FLAIR MR.
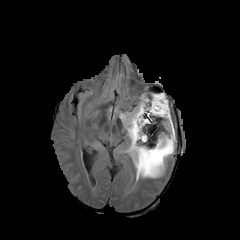
T1-weighted MRI.
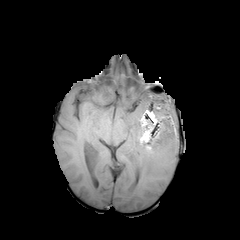
Post-contrast T1-weighted MR.
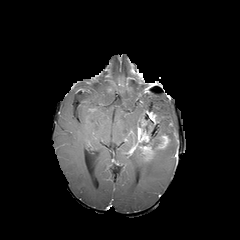
T2-weighted MR.
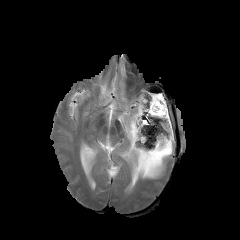
The non-enhancing tumor core appears at left=132, top=110, right=156, bottom=151. 3 enhancing tumor regions are located at left=137, top=127, right=147, bottom=139; left=158, top=136, right=169, bottom=148; left=142, top=148, right=153, bottom=160. 2 edema regions appear at left=100, top=85, right=110, bottom=101; left=112, top=91, right=175, bottom=182.